512x512 px. Abdomen. CT. Field of view 400x400 mm. Slice 303/771.

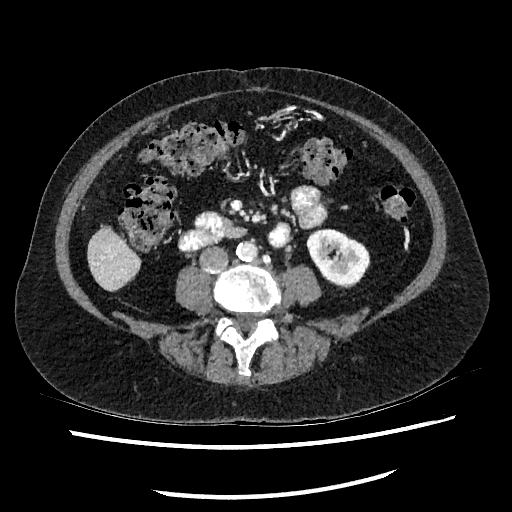 Kidney: bounding box x1=307 y1=224 x2=368 y2=284.
Liver: bounding box x1=87 y1=228 x2=139 y2=290.